Computed tomography | Slice 186/299

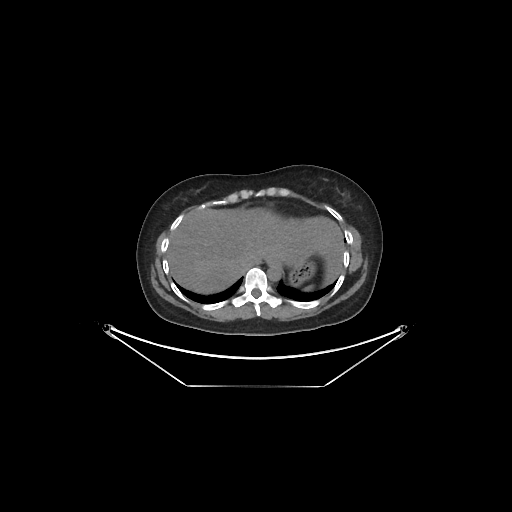

liver:
  - 166 208 344 293